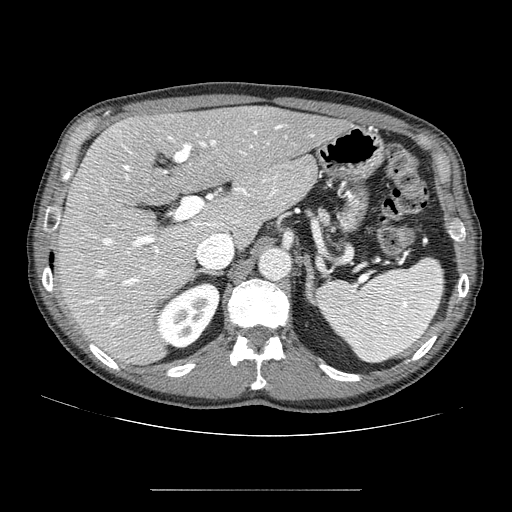

Abdomen; Image size 512x512; CT scan slice
The pancreas is at [321,211,330,228].